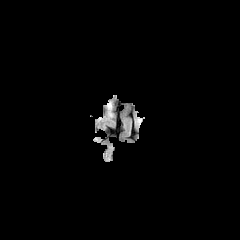
FLAIR MR.
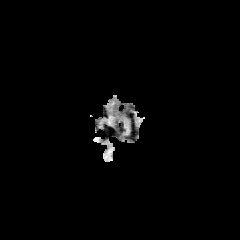
T1-weighted MRI.
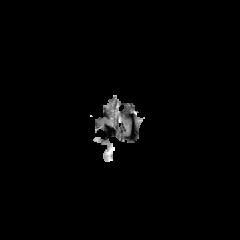
Same slice, post-contrast T1-weighted MR image.
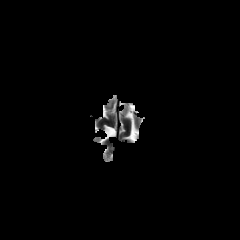
T2-weighted MRI.
240x240.
Non-enhancing tumor core — (106,104,113,115).